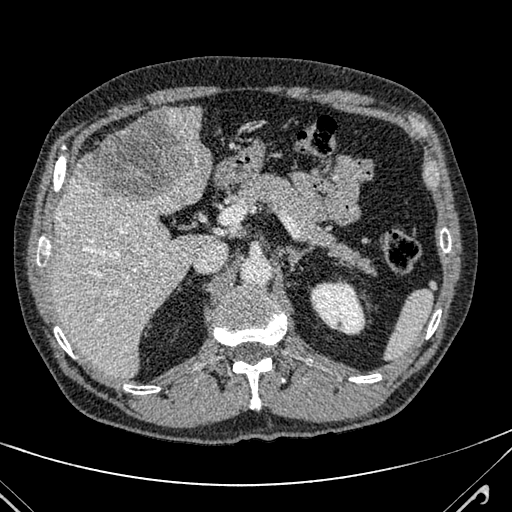

512x512; CT slice
Liver: bounding box region(167, 106, 201, 138); region(50, 162, 206, 377).
Hepatic lesion: bounding box region(77, 109, 210, 202).